CT image.
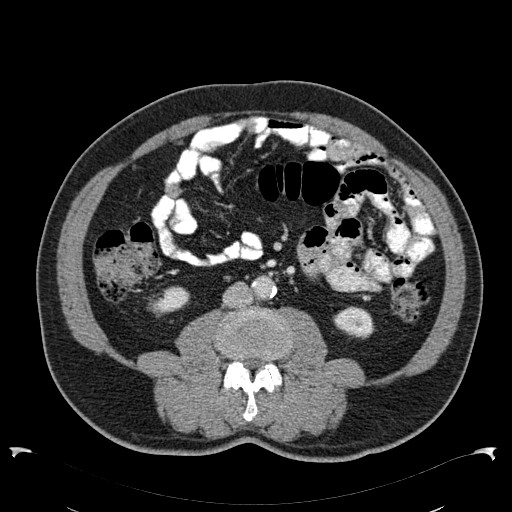
{"kidney": ["bbox(334, 307, 373, 338)", "bbox(150, 287, 188, 315)"]}